512x512 px. Abdomen. Image width 500 mm. CT.

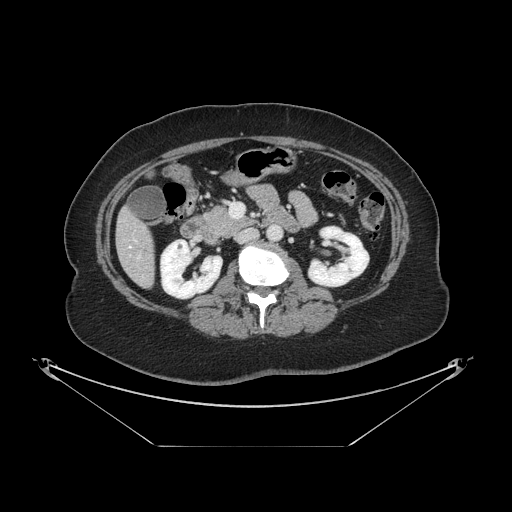
The pancreas is bounded by region(205, 206, 254, 237).